Liver. CT image. Slice 461 of 761. Image size 512x512.
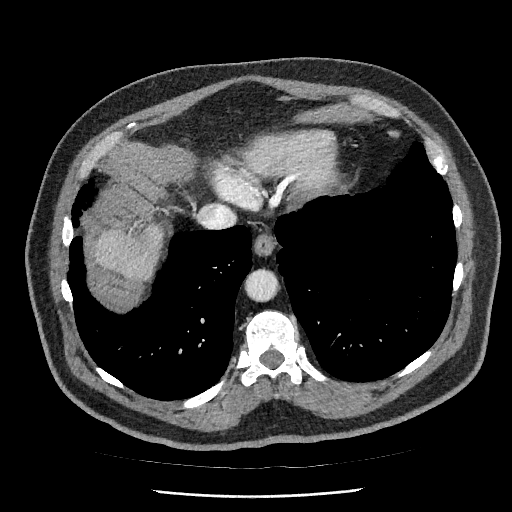 The liver appears at region(96, 225, 163, 280).